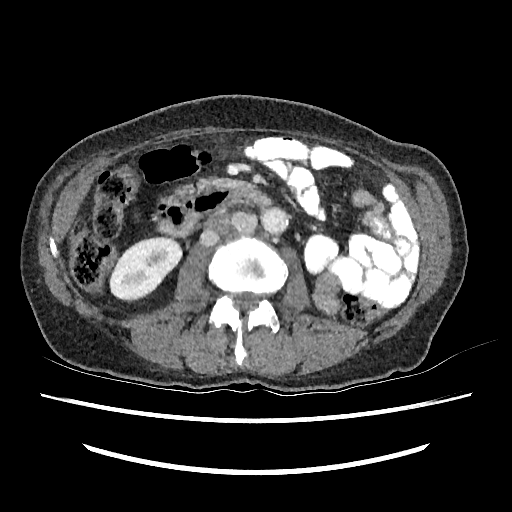 CT | Abdomen
* kidney: bbox=[110, 238, 181, 298]